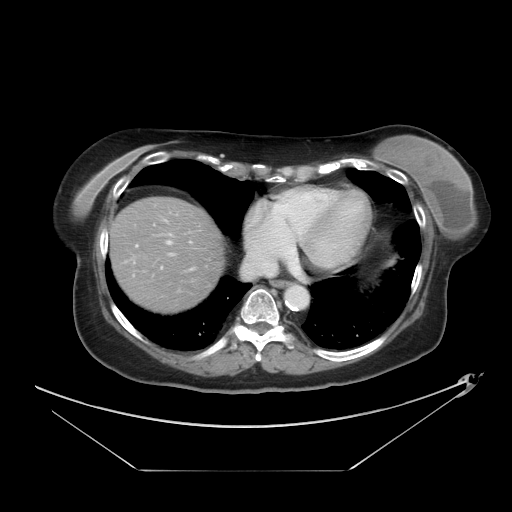 CT, Abdomen
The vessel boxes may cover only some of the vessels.
3 hepatic vessel regions are located at [x1=170, y1=254, x2=172, y2=255], [x1=245, y1=243, x2=266, y2=275], [x1=167, y1=241, x2=170, y2=243]. The liver tumor is located at [x1=184, y1=282, x2=198, y2=296].